FLAIR MRI.
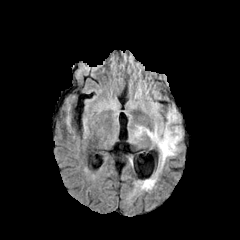
T1-weighted magnetic resonance.
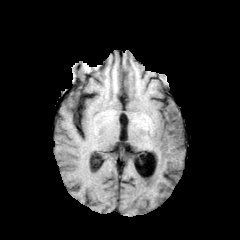
Post-contrast T1-weighted MR image.
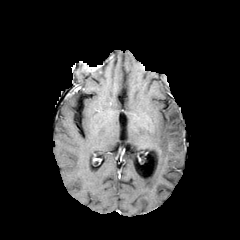
T2-weighted MRI.
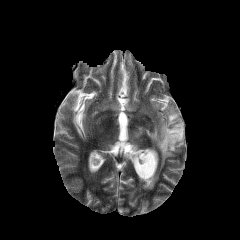
Brain. 240x240 px.
Edema at [x1=131, y1=106, x2=183, y2=170], [x1=151, y1=97, x2=159, y2=112], [x1=137, y1=173, x2=158, y2=190].